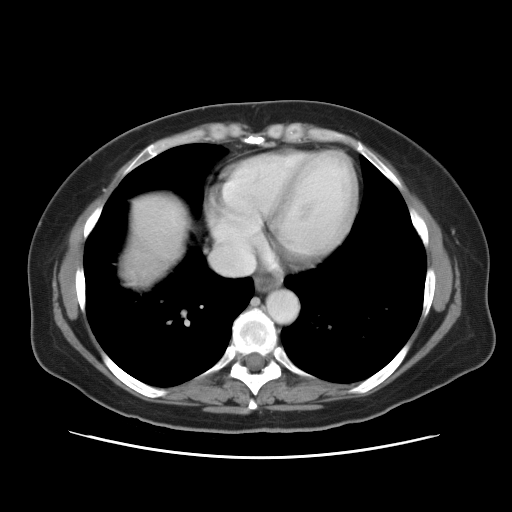
Computed tomography. Image size 512x512.
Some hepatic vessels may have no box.
liver tumor: rect(123, 243, 161, 283) | hepatic vessel: rect(210, 237, 256, 275); rect(166, 216, 175, 224)